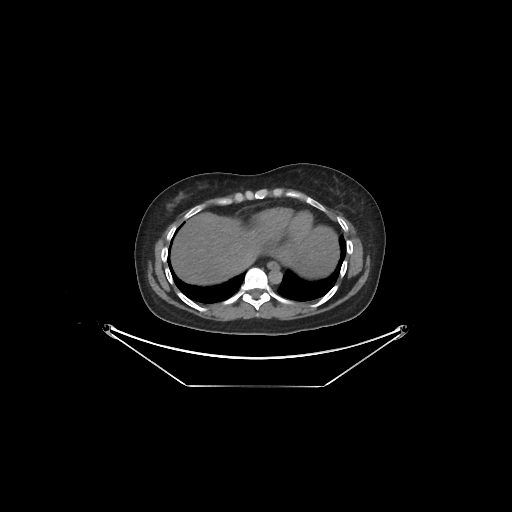

CT
Segmented structures:
* liver: [171,213,338,284]